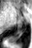 Magnetic resonance

<segmentation>
  <posterior_hippocampus>8:30:22:42</posterior_hippocampus>
</segmentation>